Image width 382 mm, 512x512 px, Computed tomography
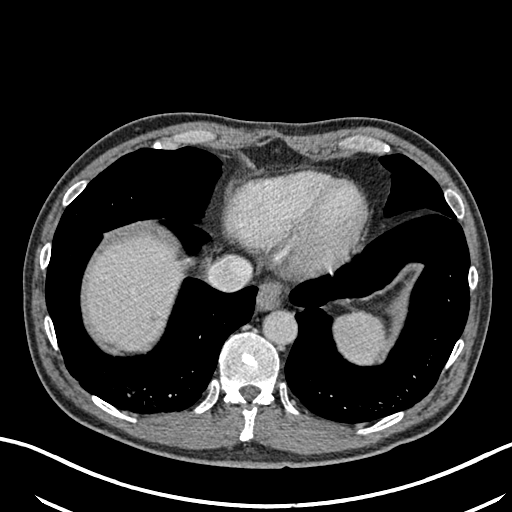
Liver = (85,235,178,346).